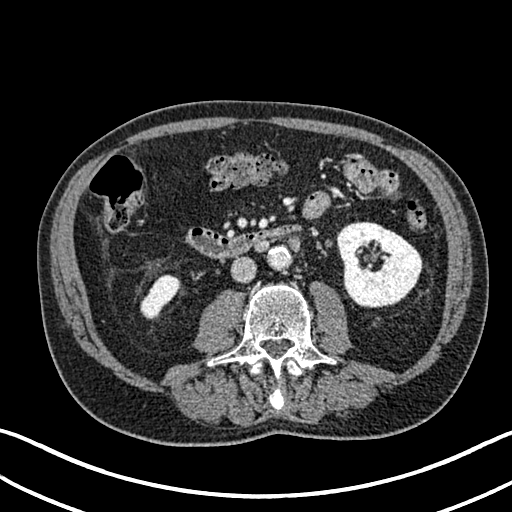 CT slice | 512x512
2 kidney regions are located at rect(141, 275, 178, 317); rect(338, 223, 421, 306).